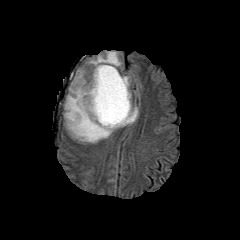
FLAIR MR.
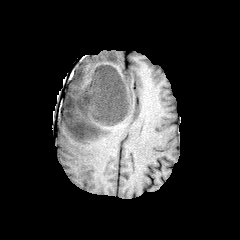
T1-weighted MR.
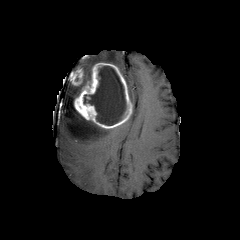
Same slice, post-contrast T1-weighted MR.
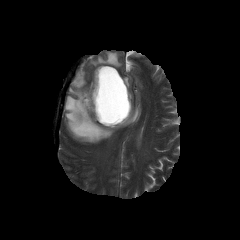
T2-weighted magnetic resonance of the same slice.
Brain
Enhancing tumor at 71 62 132 128.
Non-enhancing tumor core at 89 66 127 125.
Edema at 64 75 138 143, 82 50 123 82.